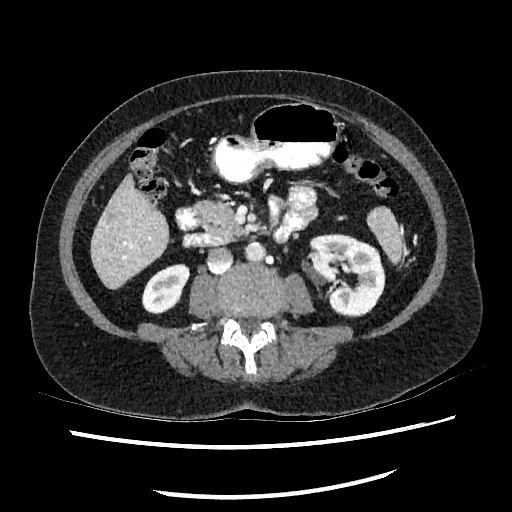 CT slice, 512x512, Liver
liver lesion: <box>108,213,116,221</box> | kidney: <box>311,235,384,314</box>, <box>143,265,188,312</box> | liver: <box>91,177,167,287</box>